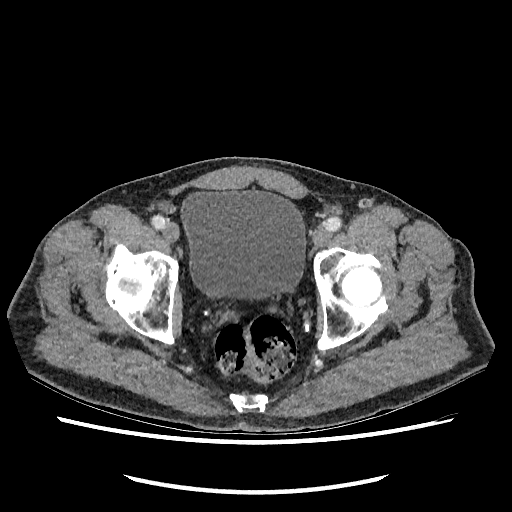

512x512 | CT slice

Urinary bladder: bounding box 181,189,306,298.